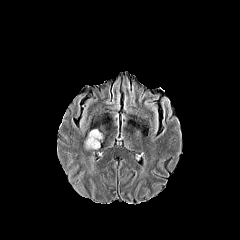
FLAIR MR.
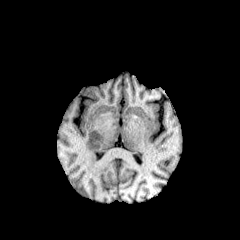
T1-weighted MR image.
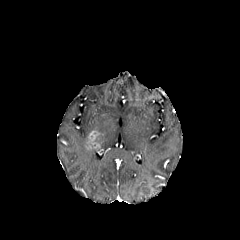
Post-contrast T1-weighted MR of the same slice.
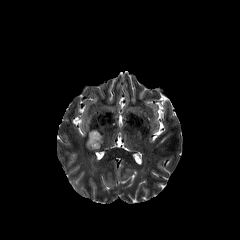
Same slice, T2-weighted MRI.
240x240.
The enhancing tumor appears at rect(85, 129, 100, 151). The non-enhancing tumor core is at rect(94, 129, 103, 145).